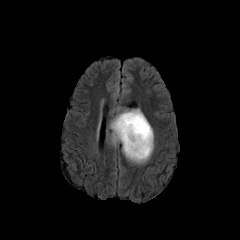
FLAIR magnetic resonance.
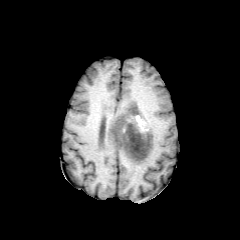
T1-weighted magnetic resonance.
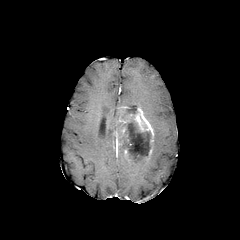
Same slice, post-contrast T1-weighted magnetic resonance.
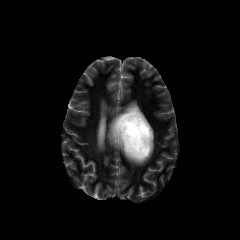
T2-weighted magnetic resonance.
Image size 240x240.
Findings:
* non-enhancing tumor core: [x1=119, y1=120, x2=151, y2=161], [x1=122, y1=108, x2=131, y2=119]
* enhancing tumor: [x1=114, y1=127, x2=125, y2=145], [x1=115, y1=108, x2=153, y2=142]
* edema: [x1=106, y1=106, x2=123, y2=149], [x1=121, y1=133, x2=154, y2=165]